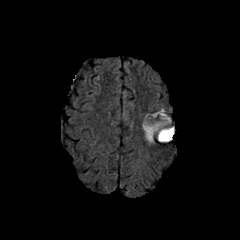
FLAIR MRI.
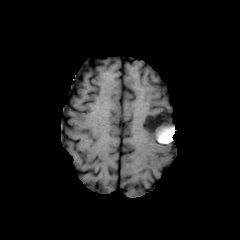
T1-weighted MRI.
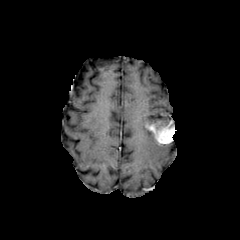
Post-contrast T1-weighted MRI.
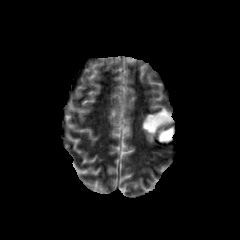
T2-weighted MR image.
The edema is at 141,108,164,143. The non-enhancing tumor core is located at 147,109,171,140. 2 enhancing tumor regions are bounded by 145,121,161,133; 158,121,172,141.